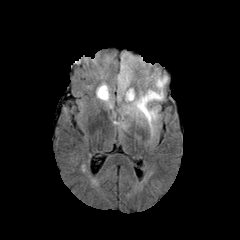
FLAIR MR.
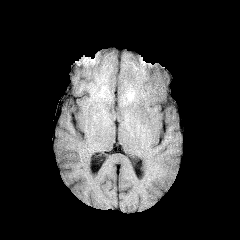
Same slice, T1-weighted MR.
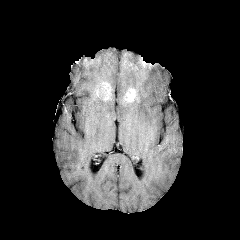
Same slice, post-contrast T1-weighted MR image.
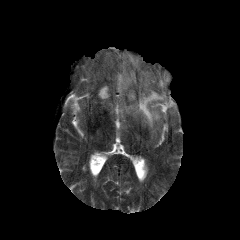
T2-weighted MR image.
Non-enhancing tumor core: bounding box (99,86,109,99).
Edema: bounding box (118,53,136,100), (98,85,110,101), (125,76,167,132).
Enhancing tumor: bounding box (126,89,135,101).